Brain
FLAIR MR.
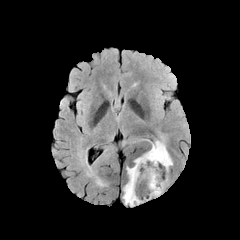
T1-weighted magnetic resonance.
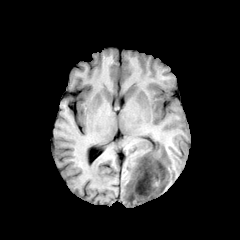
Post-contrast T1-weighted magnetic resonance.
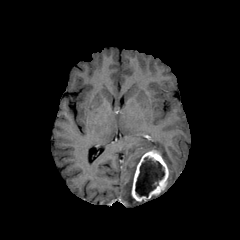
T2-weighted magnetic resonance.
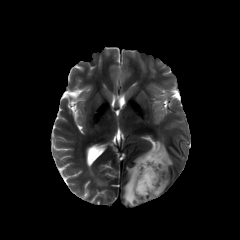
Non-enhancing tumor core: bounding box <bbox>135, 158, 164, 197</bbox>.
Edema: bounding box <bbox>122, 156, 143, 205</bbox>, <bbox>149, 138, 173, 168</bbox>.
Enhancing tumor: bounding box <bbox>131, 150, 168, 202</bbox>.